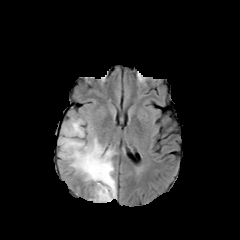
FLAIR MRI.
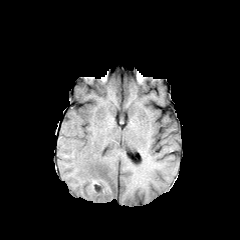
T1-weighted MR of the same slice.
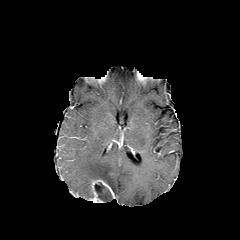
Post-contrast T1-weighted MRI.
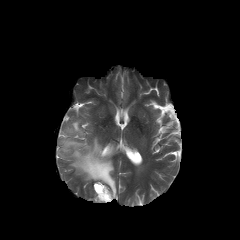
T2-weighted MR.
Brain
The edema lies within l=58, t=118, r=117, b=198. The non-enhancing tumor core appears at l=92, t=180, r=111, b=201.